Abdomen, Computed tomography

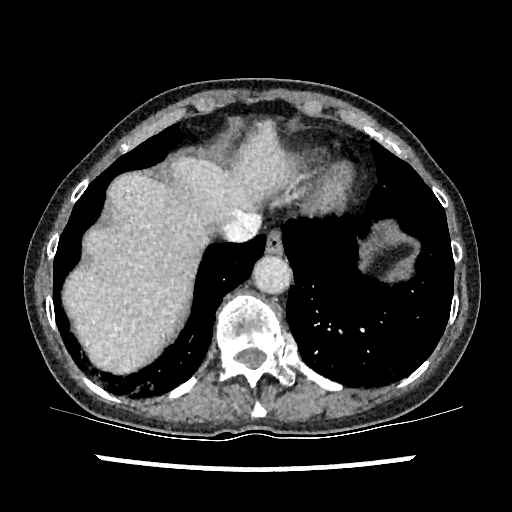 The liver is at [64, 124, 290, 372].